FLAIR MRI.
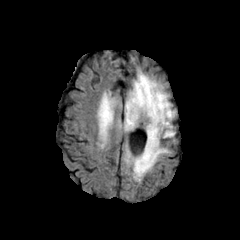
T1-weighted magnetic resonance.
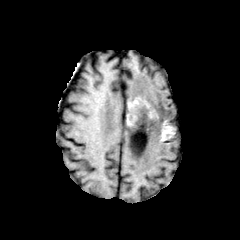
Post-contrast T1-weighted MRI.
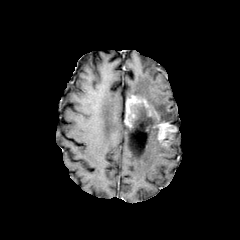
T2-weighted MR image.
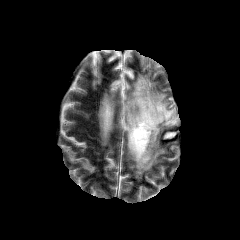
Brain
enhancing tumor: x1=125 y1=96 x2=148 y2=127, x1=154 y1=122 x2=171 y2=138 | non-enhancing tumor core: x1=129 y1=99 x2=161 y2=138, x1=163 y1=126 x2=173 y2=133 | edema: x1=120 y1=122 x2=136 y2=131, x1=125 y1=130 x2=171 y2=180, x1=98 y1=96 x2=115 y2=139, x1=128 y1=71 x2=176 y2=124